Abdomen | CT slice | 512x512 | Slice index 109 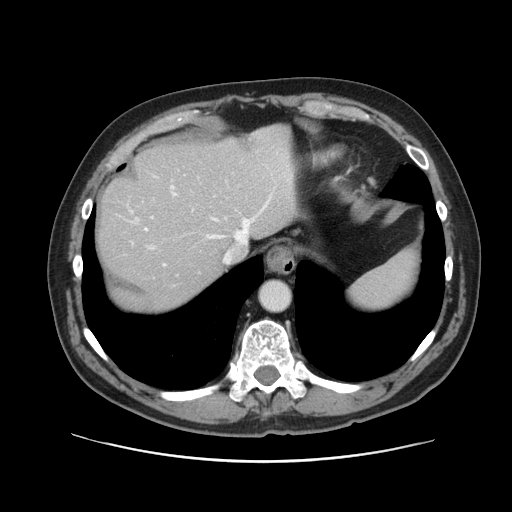

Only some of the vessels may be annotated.
Liver tumor: <bbox>238, 137, 255, 150</bbox>.
Hepatic vessel: <bbox>236, 218, 253, 240</bbox>, <bbox>132, 218, 139, 222</bbox>, <bbox>259, 197, 270, 212</bbox>, <bbox>163, 264, 165, 265</bbox>, <bbox>130, 210, 132, 213</bbox>, <bbox>212, 218, 216, 220</bbox>, <bbox>145, 228, 147, 230</bbox>, <bbox>170, 185, 175, 195</bbox>, <bbox>147, 246, 154, 248</bbox>.